Image size 512x512 | Computed tomography | Abdomen
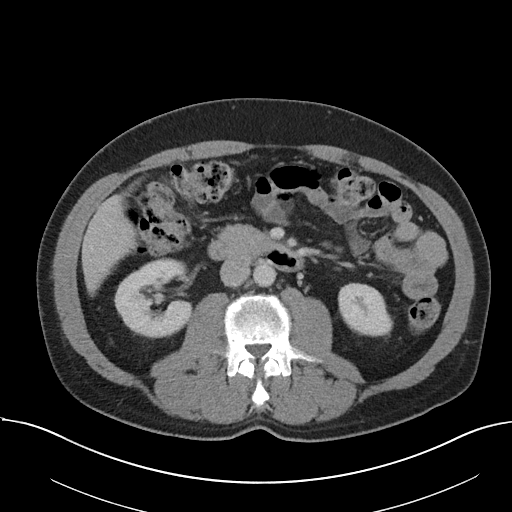
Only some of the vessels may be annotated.
{
  "hepatic_vessel": [
    "region(107, 224, 109, 225)"
  ]
}